FLAIR magnetic resonance.
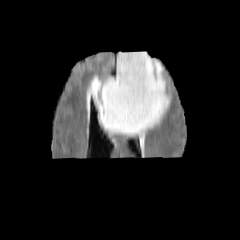
T1-weighted MR.
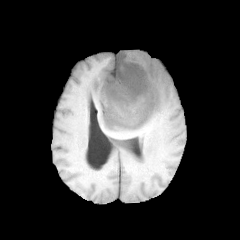
Post-contrast T1-weighted MRI.
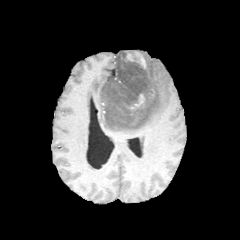
T2-weighted magnetic resonance.
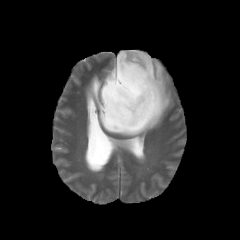
Brain. 240x240 px.
non-enhancing_tumor_core:
  - [x1=101, y1=50, x2=156, y2=123]
enhancing_tumor:
  - [x1=135, y1=52, x2=145, y2=67]
edema:
  - [x1=91, y1=51, x2=171, y2=135]